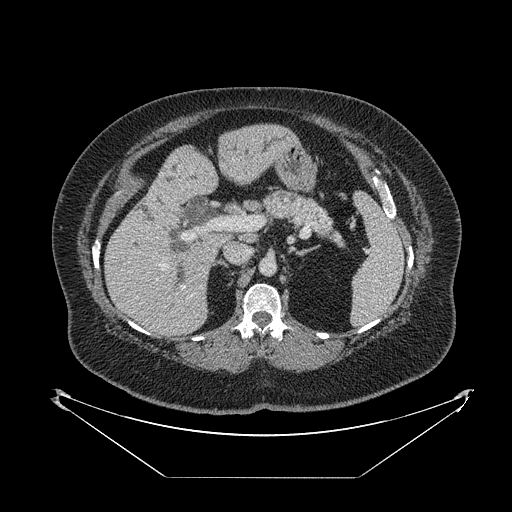
CT scan slice

<segmentation>
  <pancreas>260, 189, 345, 246</pancreas>
</segmentation>